Medial temporal lobe; Magnetic resonance; 36x50 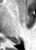 The posterior hippocampus lies within 12:40:19:43.